CT slice, Abdomen, Slice 374/986

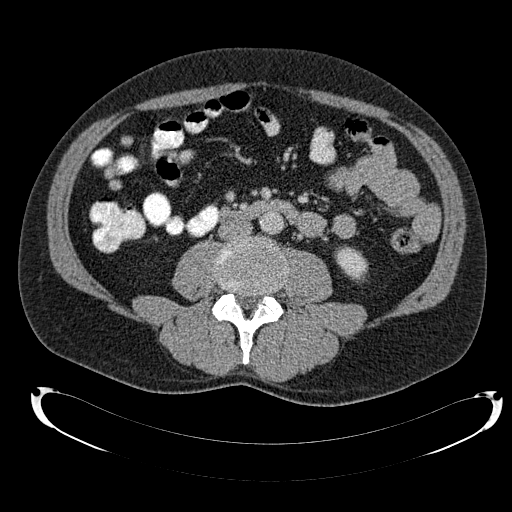 <segmentation>
  <kidney>[337,248,366,277]</kidney>
</segmentation>